Slice 438 of 574 | 512x512 px | CT scan slice

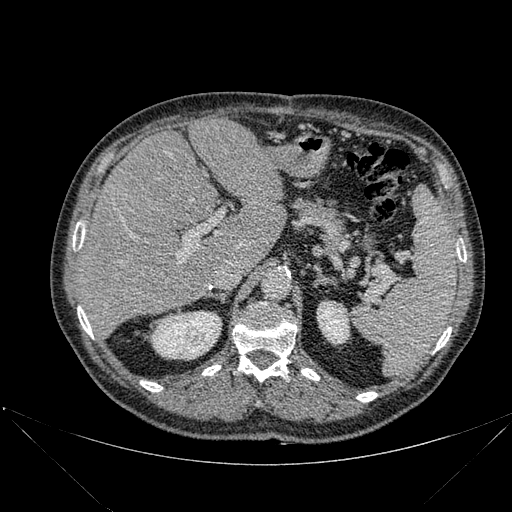 Kidney = bbox(152, 311, 221, 359); bbox(317, 301, 349, 343).
Liver = bbox(76, 118, 287, 338).
Bone = bbox(202, 365, 220, 375); bbox(77, 306, 93, 338); bbox(356, 392, 377, 402); bbox(140, 381, 162, 391); bbox(434, 327, 451, 351); bbox(232, 309, 296, 381); bbox(457, 248, 466, 261); bbox(301, 368, 319, 380); bbox(73, 222, 84, 249).